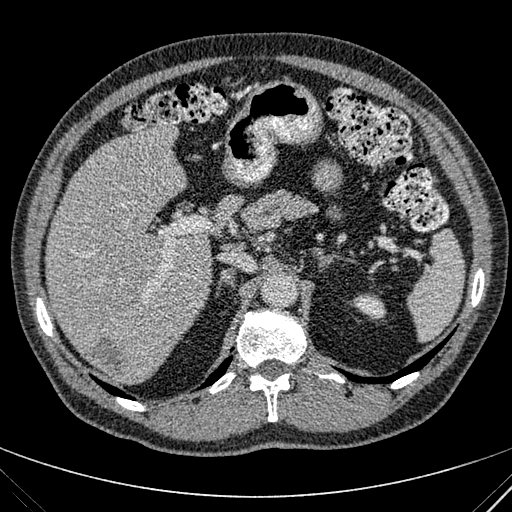

CT scan slice. Abdomen. The focal liver lesion is bounded by region(82, 332, 127, 377). 2 liver regions appear at region(210, 194, 241, 236); region(46, 126, 212, 382). The kidney is located at region(354, 296, 385, 317).